Field of view 240 mm wide, 1.00 mm slice spacing, Slice index 79, Head
FLAIR MR.
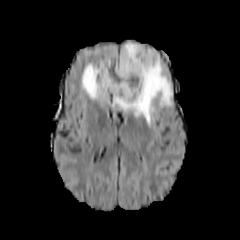
T1-weighted MR image.
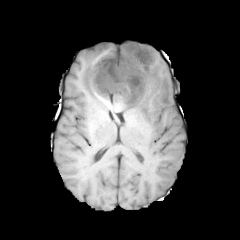
Post-contrast T1-weighted MR.
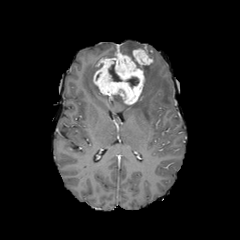
T2-weighted MR image.
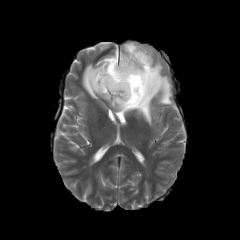
2 edema regions appear at [x1=122, y1=43, x2=153, y2=58], [x1=82, y1=61, x2=173, y2=124]. 2 enhancing tumor regions appear at [x1=133, y1=49, x2=152, y2=67], [x1=93, y1=52, x2=144, y2=104]. 4 non-enhancing tumor core regions are located at [x1=108, y1=60, x2=123, y2=81], [x1=134, y1=61, x2=147, y2=73], [x1=126, y1=77, x2=139, y2=86], [x1=113, y1=94, x2=123, y2=102].